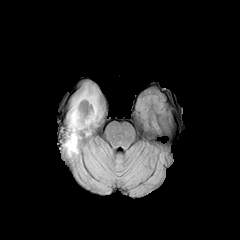
FLAIR MR.
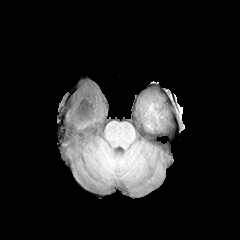
T1-weighted MR.
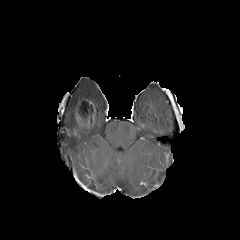
Post-contrast T1-weighted MRI.
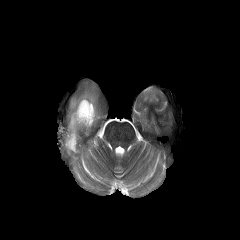
Same slice, T2-weighted MR.
Brain
edema: 63,87,100,159 | non-enhancing tumor core: 74,98,96,127